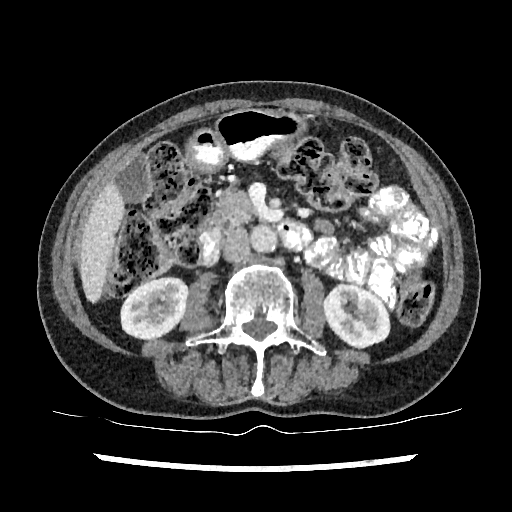

CT image, 512x512 px
<segmentation>
  <liver>left=81, top=184, right=124, bottom=301</liver>
  <kidney>left=324, top=285, right=388, bottom=346; left=121, top=278, right=187, bottom=340</kidney>
</segmentation>